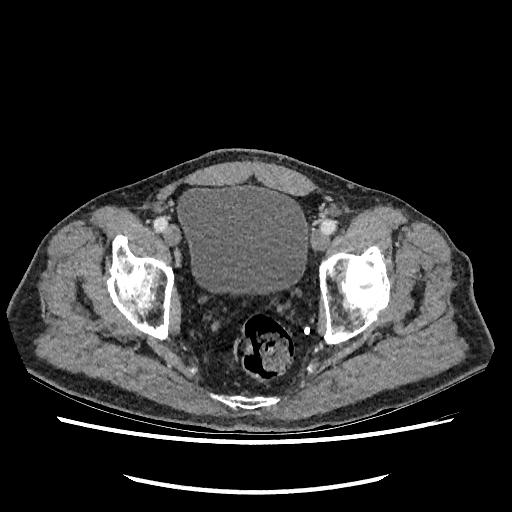
Lower abdomen; CT image
Urinary bladder at (left=177, top=184, right=308, bottom=293).